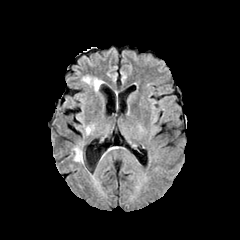
FLAIR MRI.
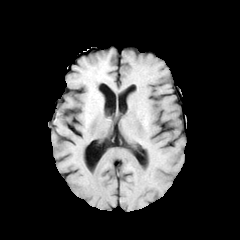
T1-weighted magnetic resonance.
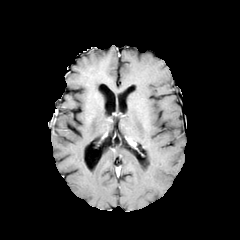
Same slice, post-contrast T1-weighted MR.
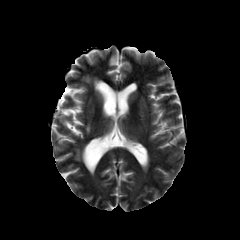
T2-weighted magnetic resonance of the same slice.
Edema — [82,76,104,92], [74,147,83,162], [85,125,93,134].